FLAIR MR image.
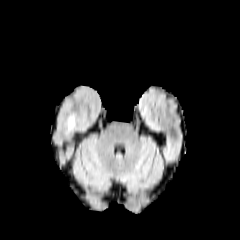
T1-weighted MR.
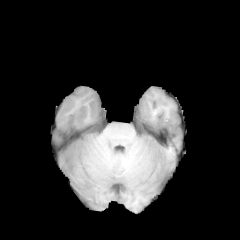
Post-contrast T1-weighted MR image.
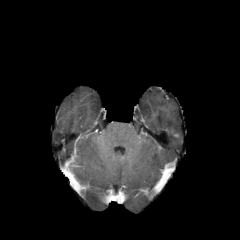
T2-weighted magnetic resonance.
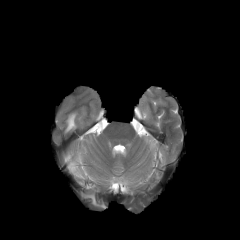
<segmentation>
  <edema>bbox(67, 114, 76, 131)</edema>
</segmentation>